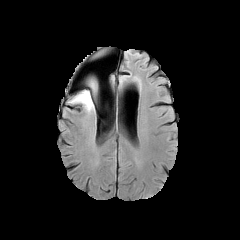
FLAIR MRI.
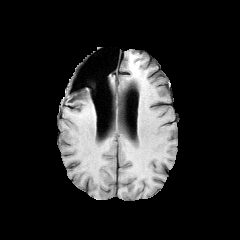
T1-weighted MRI of the same slice.
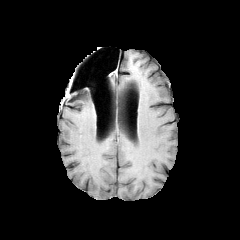
Post-contrast T1-weighted MR.
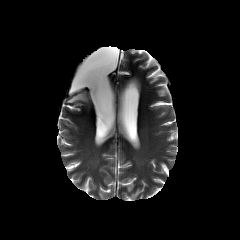
T2-weighted magnetic resonance of the same slice.
240x240. Brain.
The edema is at (68, 79, 97, 115).